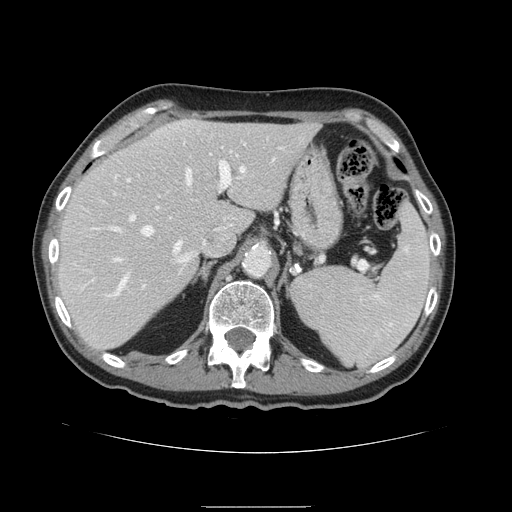
Computed tomography.

{"spleen": ["291, 204, 430, 365"]}